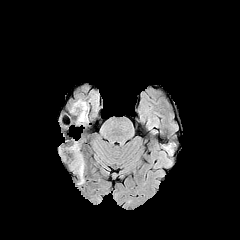
FLAIR magnetic resonance.
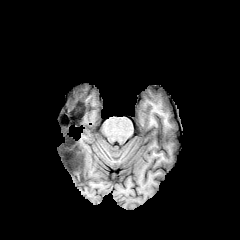
T1-weighted MR.
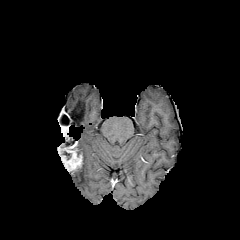
Post-contrast T1-weighted MR image.
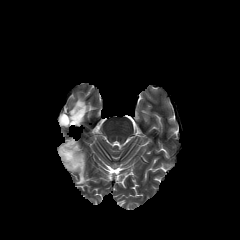
T2-weighted MRI of the same slice.
enhancing tumor: (58,142,82,171) | edema: (69,99,88,112), (74,167,84,184), (77,111,87,121) | non-enhancing tumor core: (70,102,85,118)